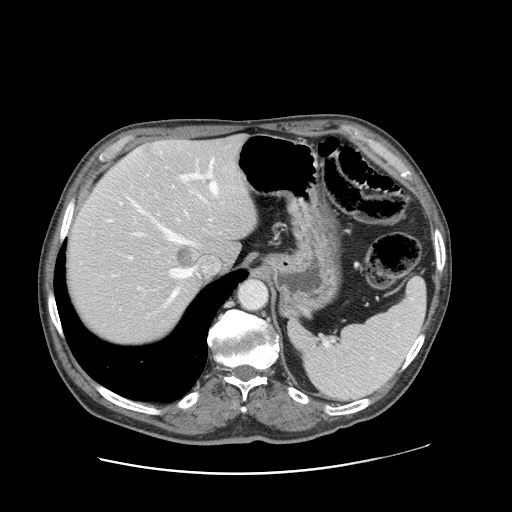

Abdomen; CT slice
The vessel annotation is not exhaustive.
Hepatic vessel at (158,225,188,243), (181,159,213,180), (108,220,111,220), (197,194,204,199), (171,269,192,277), (170,289,177,300), (135,233,140,234), (120,203,122,204), (209,182,216,193), (134,203,143,211), (130,257,131,258).
Liver tumor at (176,247,193,267).